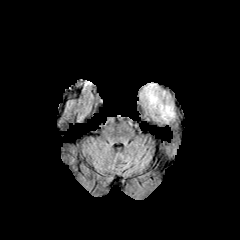
FLAIR MR.
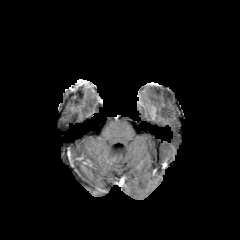
Same slice, T1-weighted magnetic resonance.
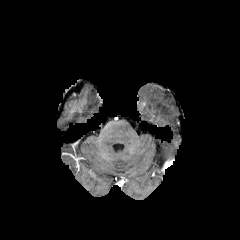
Post-contrast T1-weighted MR image.
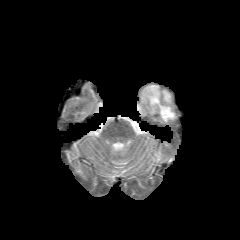
T2-weighted MR.
Head; 240x240
Edema — [140, 83, 175, 122].